Image size 512x512 | CT slice | Slice 30/49 | Liver 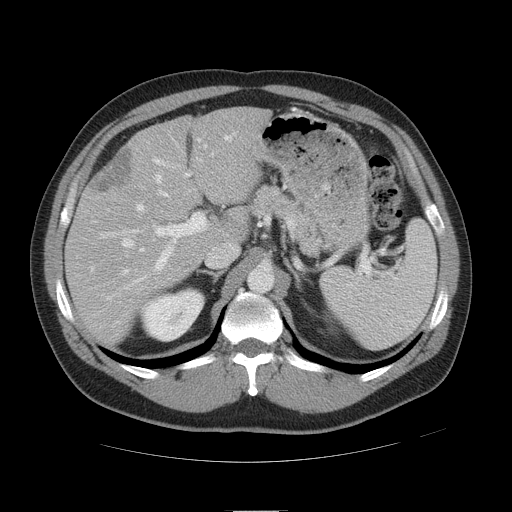 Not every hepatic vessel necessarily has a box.
liver tumor: x1=91, y1=150, x2=134, y2=193 | [15/17] hepatic vessel: x1=123, y1=270, x2=127, y2=273; x1=156, y1=246, x2=172, y2=270; x1=141, y1=248, x2=143, y2=251; x1=211, y1=153, x2=213, y2=155; x1=156, y1=175, x2=160, y2=181; x1=123, y1=238, x2=133, y2=246; x1=185, y1=173, x2=190, y2=176; x1=153, y1=159, x2=164, y2=165; x1=225, y1=136, x2=231, y2=140; x1=137, y1=204, x2=143, y2=210; x1=130, y1=231, x2=135, y2=232; x1=159, y1=191, x2=166, y2=196; x1=197, y1=139, x2=200, y2=141; x1=101, y1=232, x2=115, y2=236; x1=155, y1=212, x2=205, y2=242